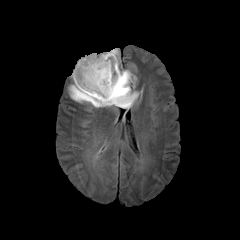
FLAIR MR.
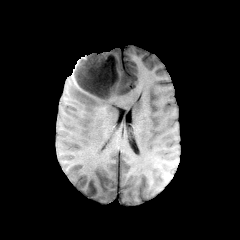
Same slice, T1-weighted MR.
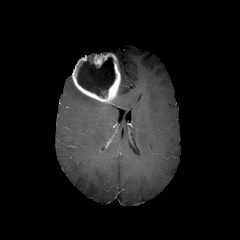
Post-contrast T1-weighted MR image.
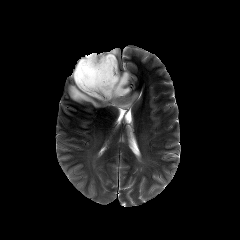
Same slice, T2-weighted MR.
Head
<segmentation>
  <enhancing_tumor>l=72, t=53, r=120, b=104</enhancing_tumor>
  <edema>l=110, t=48, r=121, b=63; l=113, t=67, r=140, b=112; l=68, t=84, r=112, b=107</edema>
  <non-enhancing_tumor_core>l=77, t=53, r=115, b=97</non-enhancing_tumor_core>
</segmentation>